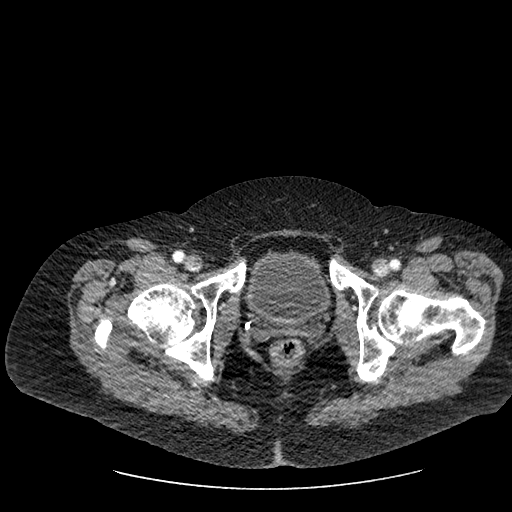

CT scan slice. 512x512 px. urinary_bladder:
  - (240, 250, 331, 327)